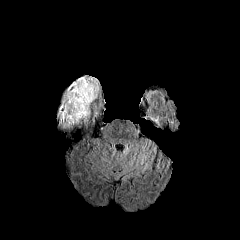
FLAIR MR.
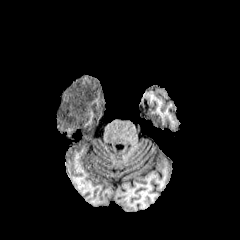
T1-weighted magnetic resonance.
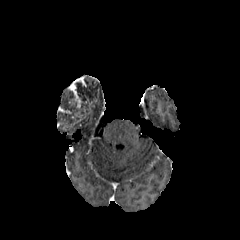
Post-contrast T1-weighted MR.
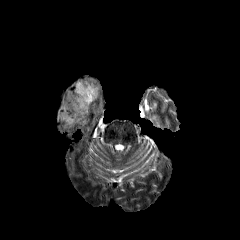
T2-weighted MR of the same slice.
Brain.
The enhancing tumor lies within (67,76,84,108). The non-enhancing tumor core is bounded by (56,75,102,132).